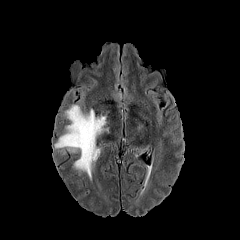
FLAIR MR image.
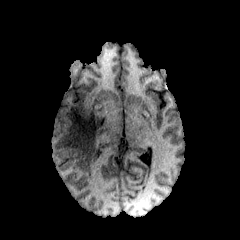
T1-weighted MR image.
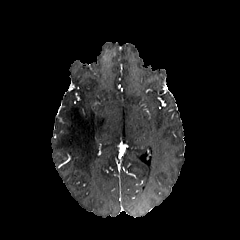
Post-contrast T1-weighted magnetic resonance.
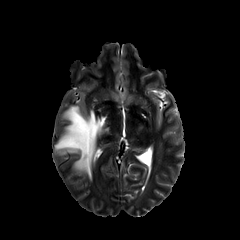
T2-weighted MR of the same slice.
Head
<segmentation>
  <edema>54 105 108 180</edema>
</segmentation>